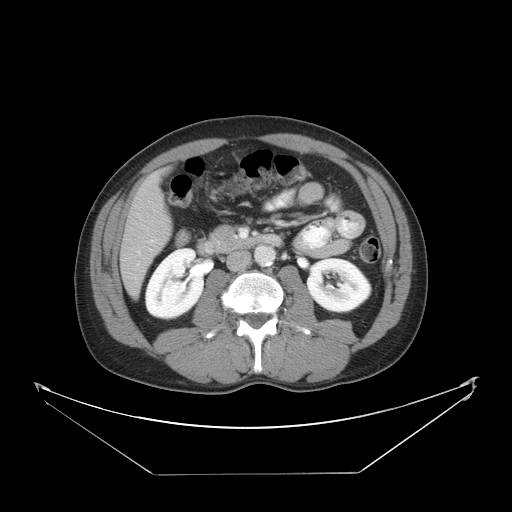
CT image | 512x512
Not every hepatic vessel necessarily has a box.
<segmentation>
  <hepatic_vessel>left=136, top=278, right=138, bottom=279; left=137, top=261, right=139, bottom=264; left=137, top=251, right=139, bottom=253; left=150, top=239, right=155, bottom=242</hepatic_vessel>
</segmentation>